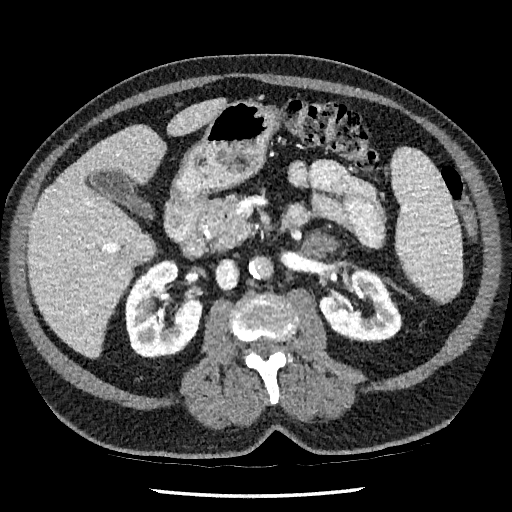 CT slice
{"liver": ["<box>168,99,224,135</box>", "<box>28,125,165,357</box>"], "kidney": ["<box>320,271,400,339</box>", "<box>126,261,201,356</box>"]}